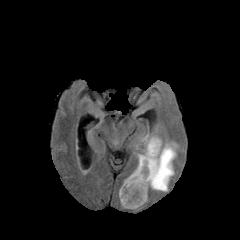
FLAIR MR.
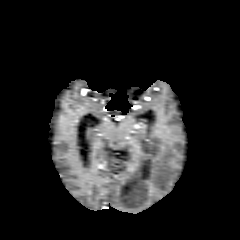
T1-weighted magnetic resonance.
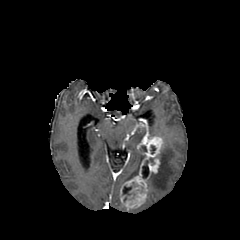
Post-contrast T1-weighted MRI of the same slice.
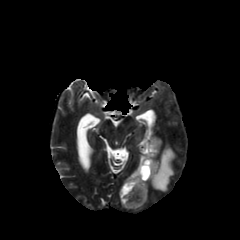
T2-weighted magnetic resonance.
240x240 px.
Edema — bbox=[148, 143, 176, 192]; bbox=[124, 154, 144, 182].
Non-enhancing tumor core — bbox=[122, 183, 133, 195]; bbox=[142, 161, 149, 178]; bbox=[139, 146, 146, 154].
Enhancing tumor — bbox=[119, 137, 162, 209].